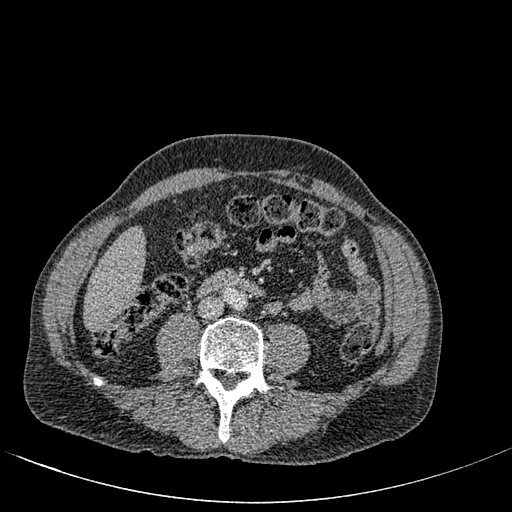 CT image
{"liver": ["85:230:142:326"]}